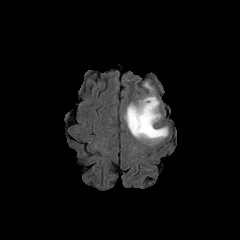
FLAIR MR image.
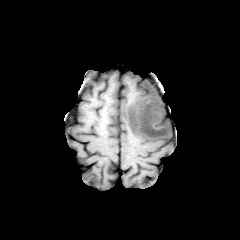
T1-weighted MR of the same slice.
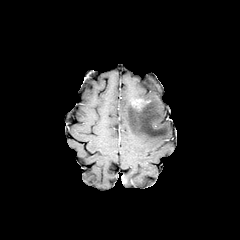
Post-contrast T1-weighted magnetic resonance.
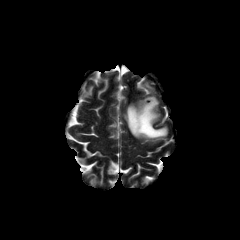
T2-weighted magnetic resonance of the same slice.
Enhancing tumor: x1=133 y1=100 x2=148 y2=110.
Edema: x1=124 y1=95 x2=168 y2=141, x1=144 y1=82 x2=153 y2=92.